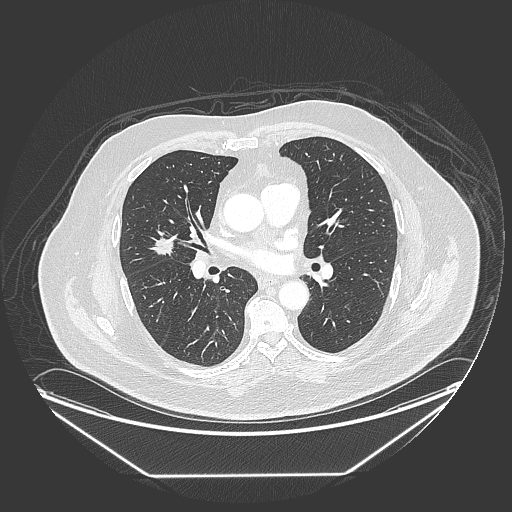

CT scan slice
lung_tumor:
  - (153,237,174,256)